CT image; Field of view 400 mm wide, 5.00 mm slice spacing
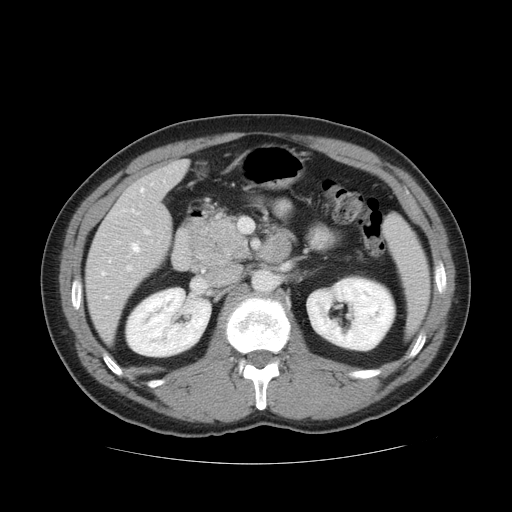

Pancreatic tumor = {"x1": 193, "y1": 218, "x2": 249, "y2": 266}.
Pancreas = {"x1": 191, "y1": 217, "x2": 236, "y2": 267}.